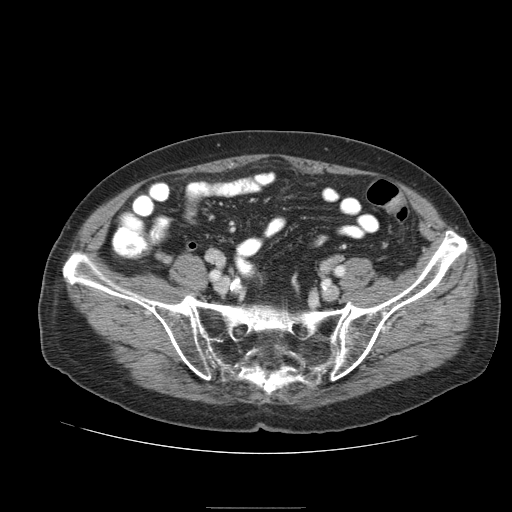 CT image.

The colon tumor lies within (left=131, top=231, right=151, bottom=258).